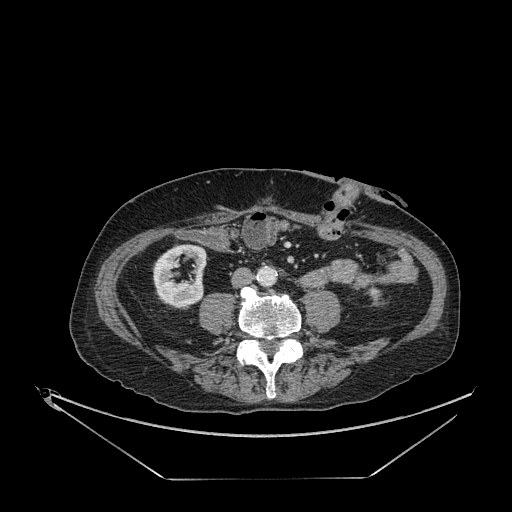

CT
2 kidney regions appear at 370:288:379:300, 154:245:205:307.